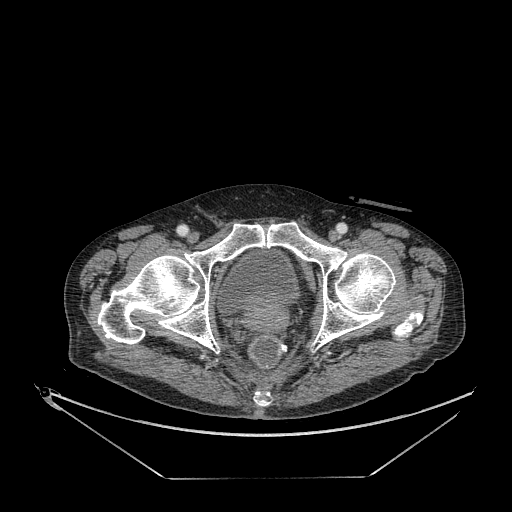 CT image.

• urinary bladder: [217, 248, 299, 315]